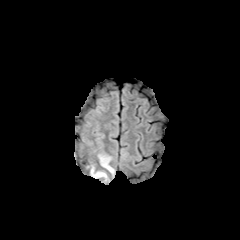
FLAIR MRI.
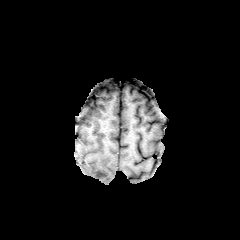
T1-weighted magnetic resonance of the same slice.
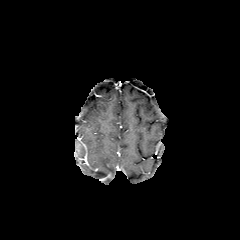
Post-contrast T1-weighted MRI of the same slice.
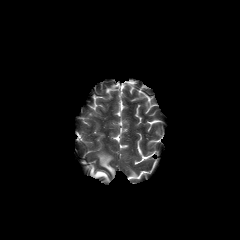
Same slice, T2-weighted MRI.
Brain
Edema: left=87, top=153, right=114, bottom=183.